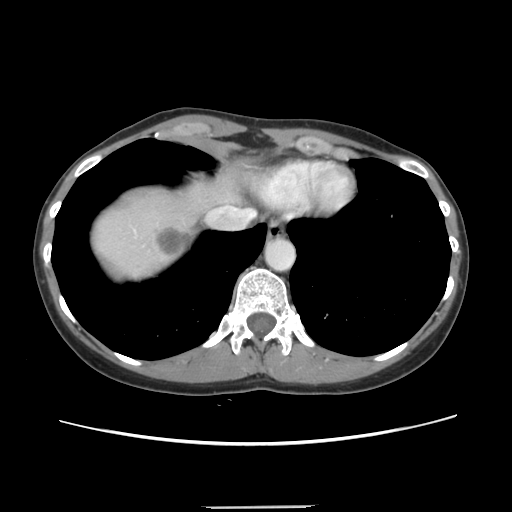 Computed tomography.
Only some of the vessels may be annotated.
The liver tumor appears at 156 228 187 256.